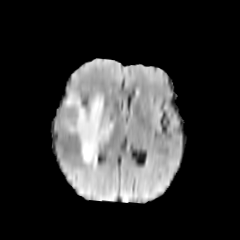
FLAIR magnetic resonance.
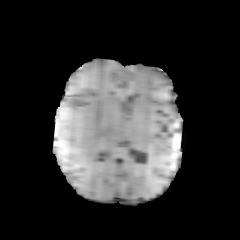
T1-weighted MR image.
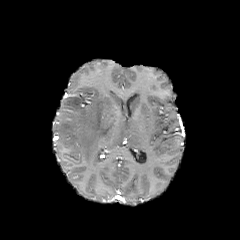
Same slice, post-contrast T1-weighted MR.
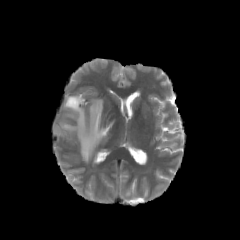
Same slice, T2-weighted magnetic resonance.
Head
Segmented structures:
* edema: [61,93,113,165]